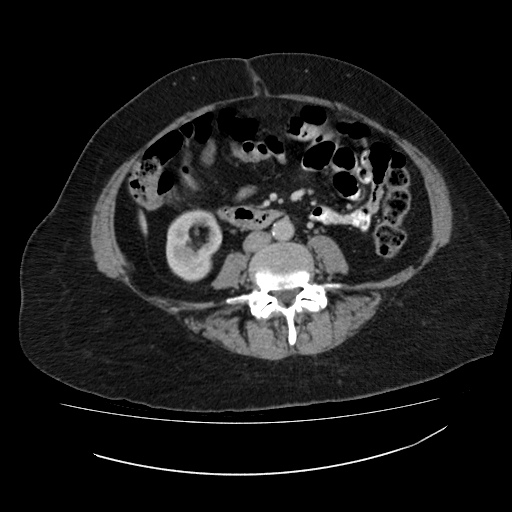 CT slice. Image size 512x512.
<segmentation>
  <kidney>box=[166, 211, 220, 280]</kidney>
</segmentation>